Computed tomography. Pelvis. Slice 132/629. 512x512. 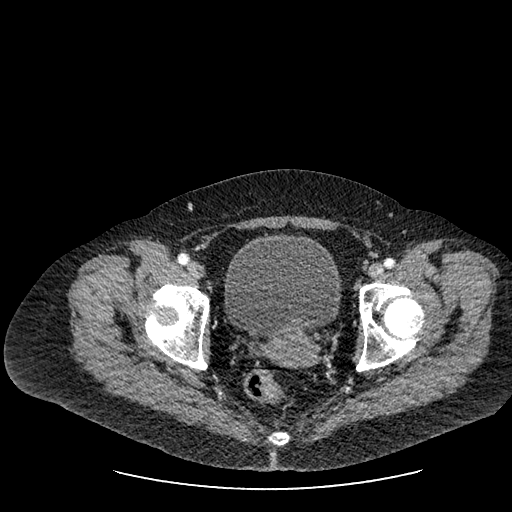 The urinary bladder is bounded by left=225, top=232, right=340, bottom=337.